Liver | CT image | Slice 52/151

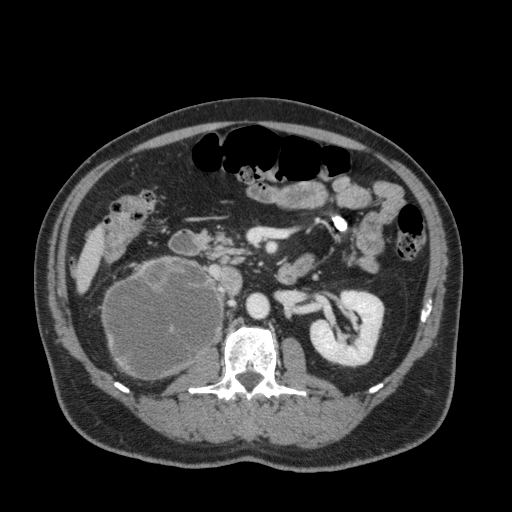

liver:
  - (x1=78, y1=227, x2=103, y2=290)
kidney:
  - (x1=311, y1=291, x2=382, y2=364)